512x512 px. Image width 386 mm. CT scan slice. Abdomen. Slice 140/245. 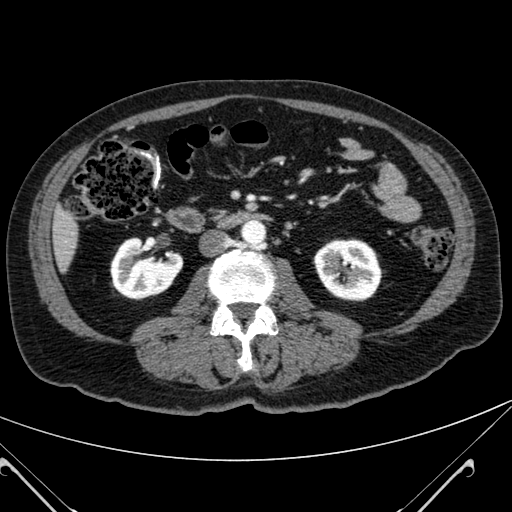
<segmentation>
  <kidney>left=315, top=241, right=380, bottom=299; left=111, top=238, right=181, bottom=298</kidney>
  <liver>left=52, top=208, right=77, bottom=268</liver>
</segmentation>